Slice 415 of 547; CT slice

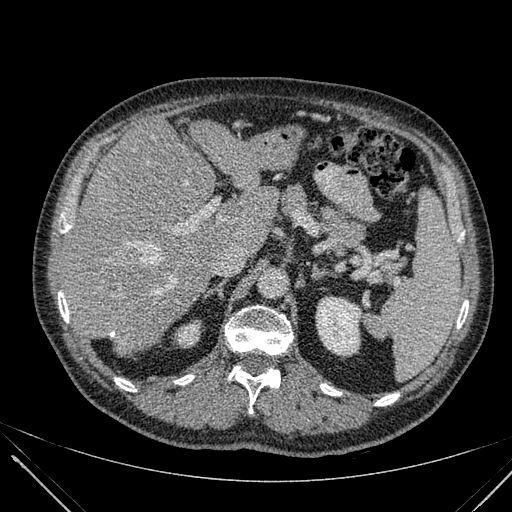

Liver — x1=190, y1=120, x2=270, y2=188; x1=62, y1=121, x2=278, y2=357.
Kidney — x1=178, y1=324, x2=198, y2=344; x1=316, y1=297, x2=360, y2=354.